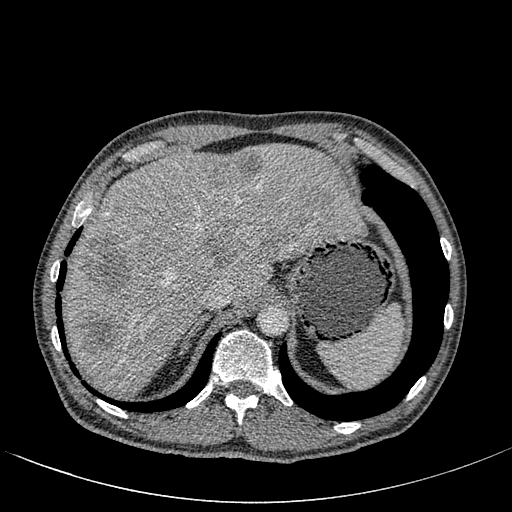
Image size 512x512, Liver, CT
The liver appears at box(64, 144, 368, 395). 6 focal liver lesion regions are bounded by box(84, 234, 131, 291); box(263, 235, 277, 247); box(316, 193, 330, 206); box(80, 312, 119, 350); box(204, 151, 263, 187); box(205, 235, 236, 265).